FLAIR MR image.
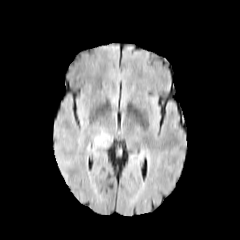
T1-weighted magnetic resonance.
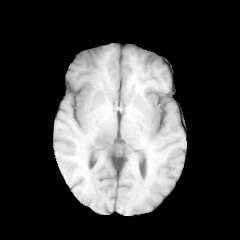
Post-contrast T1-weighted magnetic resonance.
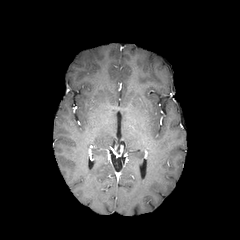
T2-weighted MRI.
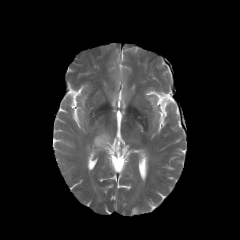
240x240 px; Head
edema:
  - [95, 135, 109, 146]